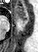
Magnetic resonance. Hippocampus.

anterior hippocampus: bbox(15, 6, 26, 22)